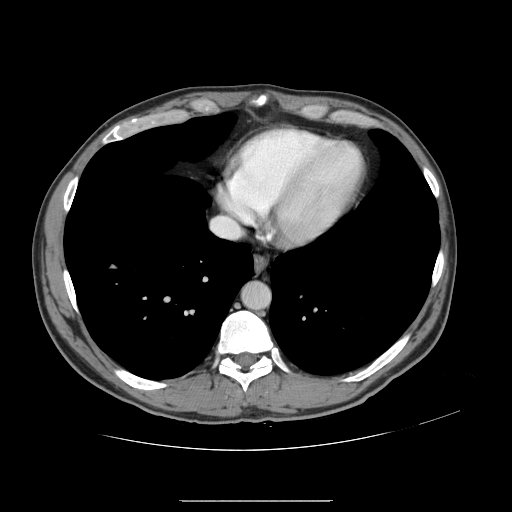

Liver. CT scan slice. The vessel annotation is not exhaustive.
The hepatic vessel lies within region(211, 217, 240, 238).